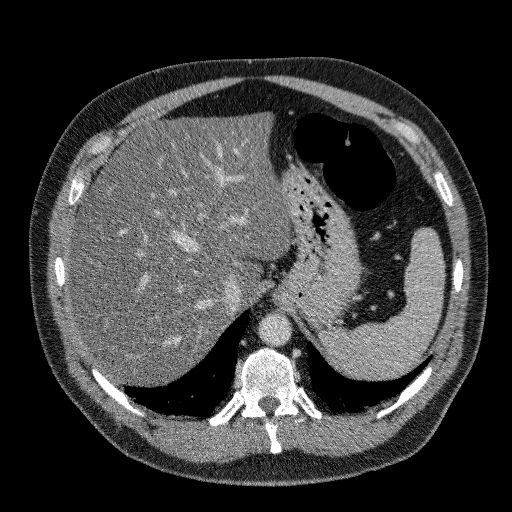 Liver | Image size 512x512 | Computed tomography
Annotated regions:
- liver: x1=70, y1=112, x2=291, y2=384